Liver; Computed tomography; Field of view 399x399 mm; Slice index 39 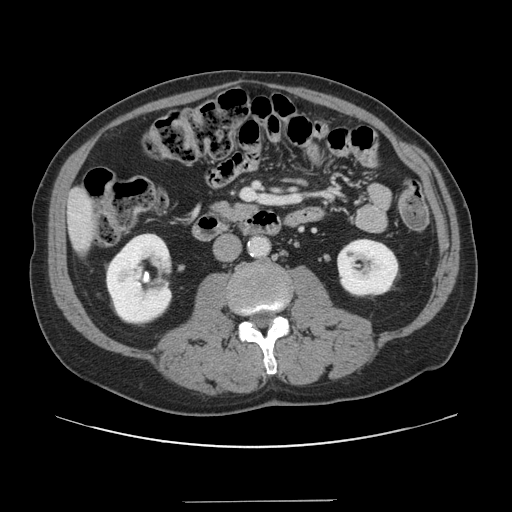
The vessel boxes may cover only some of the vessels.
hepatic vessel: box(261, 196, 277, 201); box(242, 189, 255, 198)